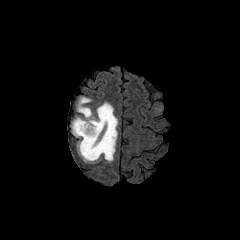
FLAIR MR.
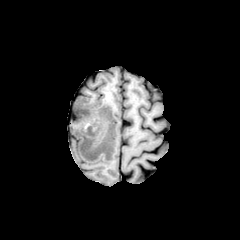
T1-weighted MR image of the same slice.
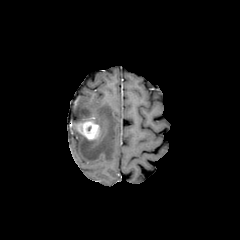
Same slice, post-contrast T1-weighted MRI.
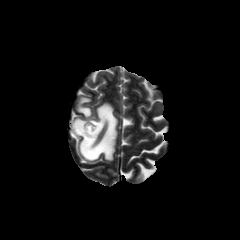
Same slice, T2-weighted magnetic resonance.
Head
• enhancing tumor: 74 120 99 140
• edema: 70 97 118 163